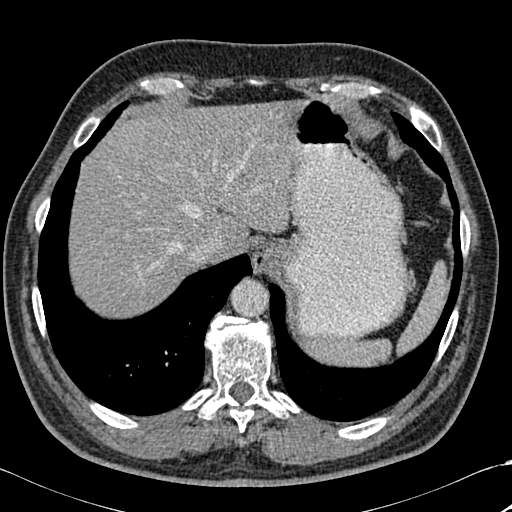 CT | Liver
Segmented structures:
* liver: (left=69, top=101, right=298, bottom=316)
* lung: (left=268, top=112, right=462, bottom=421), (left=37, top=101, right=252, bottom=415)
* bone: (left=339, top=418, right=386, bottom=439), (left=460, top=214, right=464, bottom=253), (left=410, top=107, right=440, bottom=149), (left=439, top=311, right=457, bottom=357), (left=32, top=288, right=45, bottom=334), (left=35, top=199, right=49, bottom=230), (left=466, top=217, right=470, bottom=252), (left=183, top=316, right=299, bottom=432), (left=74, top=117, right=99, bottom=146), (left=143, top=79, right=181, bottom=92), (left=91, top=404, right=136, bottom=428), (left=342, top=84, right=379, bottom=95)